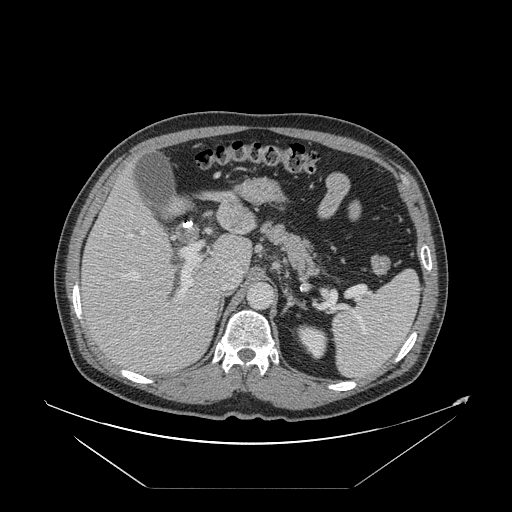

Image size 512x512. CT.
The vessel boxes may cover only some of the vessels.
Segmented structures:
• hepatic vessel: {"x1": 176, "y1": 243, "x2": 202, "y2": 298}, {"x1": 182, "y1": 222, "x2": 192, "y2": 228}, {"x1": 208, "y1": 196, "x2": 218, "y2": 199}, {"x1": 129, "y1": 235, "x2": 132, "y2": 237}, {"x1": 122, "y1": 273, "x2": 138, "y2": 279}, {"x1": 141, "y1": 231, "x2": 144, "y2": 232}, {"x1": 211, "y1": 252, "x2": 242, "y2": 290}, {"x1": 174, "y1": 300, "x2": 175, "y2": 301}, {"x1": 212, "y1": 290, "x2": 216, "y2": 290}, {"x1": 207, "y1": 230, "x2": 209, "y2": 232}, {"x1": 130, "y1": 319, "x2": 132, "y2": 321}, {"x1": 172, "y1": 236, "x2": 174, "y2": 239}, {"x1": 104, "y1": 232, "x2": 107, "y2": 236}